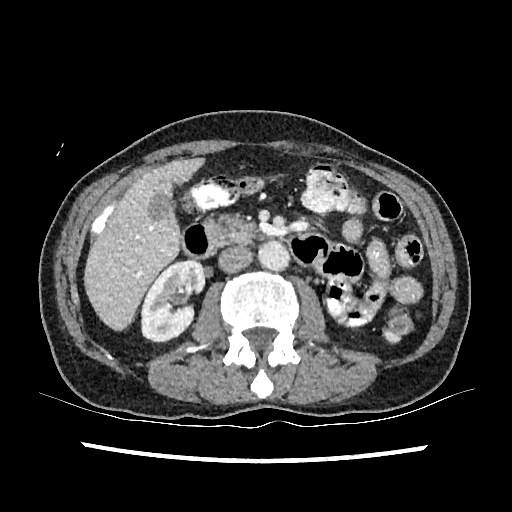 CT slice
Kidney — x1=142 y1=260 x2=203 y2=341.
Liver — x1=87 y1=159 x2=203 y2=327.
Liver lesion — x1=147 y1=193 x2=172 y2=221.